Slice index 228, CT image

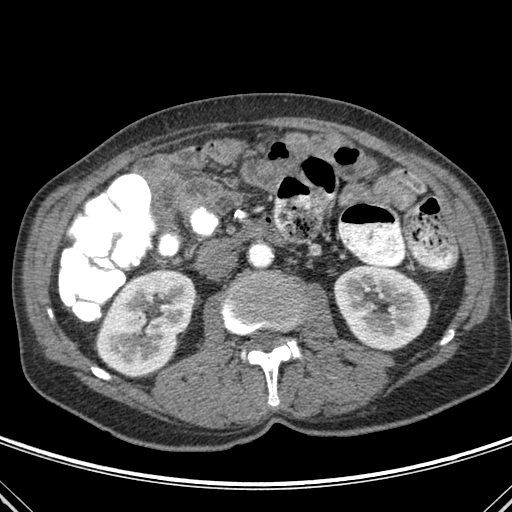

{
  "bone": [
    "(left=235, top=210, right=244, bottom=218)",
    "(left=441, top=330, right=453, bottom=344)",
    "(left=91, top=367, right=110, bottom=379)",
    "(left=242, top=340, right=301, bottom=405)",
    "(left=222, top=272, right=301, bottom=334)"
  ],
  "kidney": [
    "(left=97, top=274, right=194, bottom=375)",
    "(left=335, top=265, right=429, bottom=349)"
  ]
}